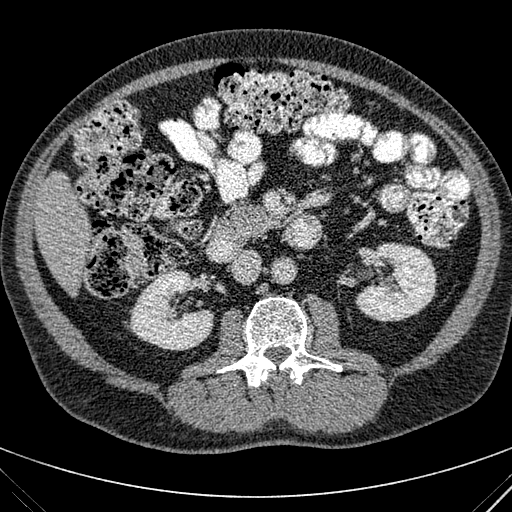

Computed tomography

<segmentation>
  <kidney>131 270 213 349, 356 243 435 320</kidney>
  <liver>35 172 89 295</liver>
</segmentation>